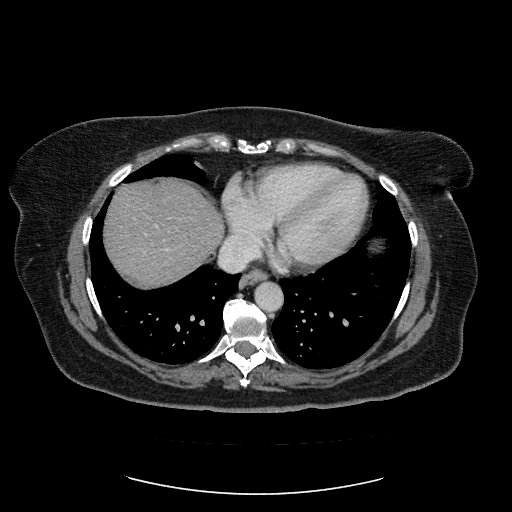
CT scan slice.

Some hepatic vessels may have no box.
{"hepatic_vessel": ["x1=145 y1=233 x2=147 y2=234", "x1=166 y1=248 x2=169 y2=249"]}